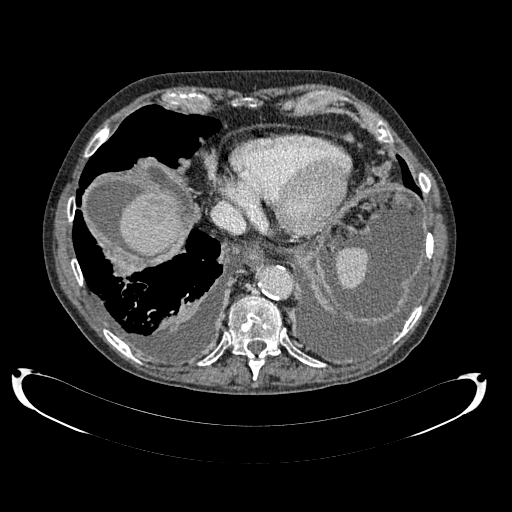 Abdomen, Computed tomography, 512x512
liver: (121,192,181,255) | focal liver lesion: (144,208,162,220)